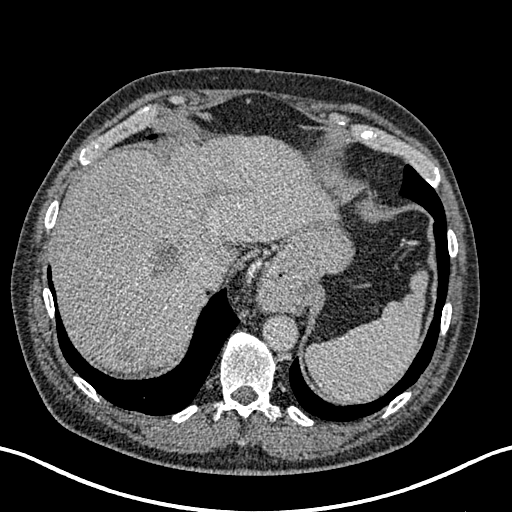
CT scan slice

4 hepatic lesion regions are located at region(148, 240, 192, 277); region(192, 201, 208, 224); region(207, 187, 220, 199); region(117, 347, 134, 364). The liver is bounded by region(52, 135, 337, 371).